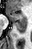 MR image; Medial temporal lobe
Posterior hippocampus at rect(14, 22, 26, 32).
Anterior hippocampus at rect(6, 11, 26, 21).